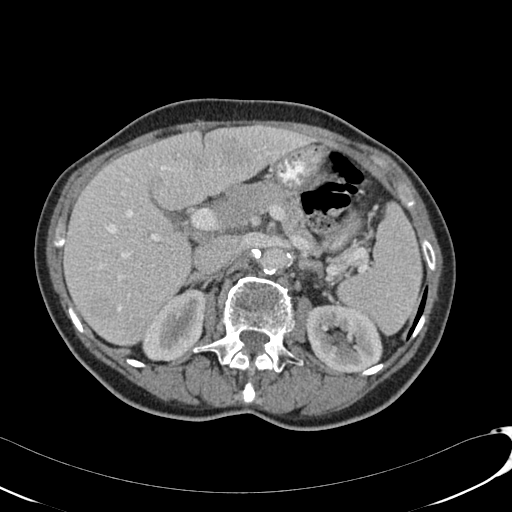 Image size 512x512, Abdomen, CT scan slice
* liver lesion: (192, 152, 206, 168), (217, 140, 253, 167), (94, 301, 109, 318), (151, 175, 163, 189)
* liver: (65, 127, 314, 343)
* kidney: (143, 290, 205, 360), (306, 305, 381, 372)